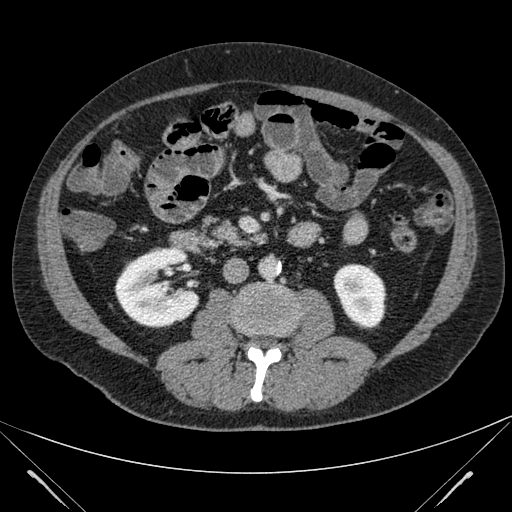 512x512. CT. Abdomen.
2 kidney regions appear at box(116, 247, 197, 326); box(334, 265, 384, 326).